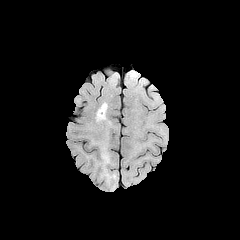
FLAIR MRI.
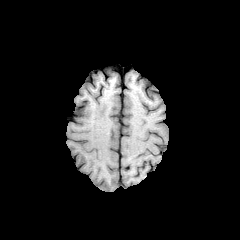
Same slice, T1-weighted MR image.
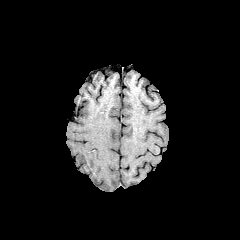
Post-contrast T1-weighted MR of the same slice.
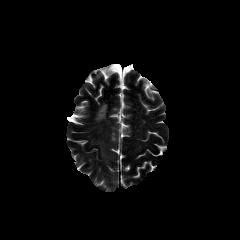
T2-weighted MR image.
Head
Annotated regions:
• edema: 97 104 105 118